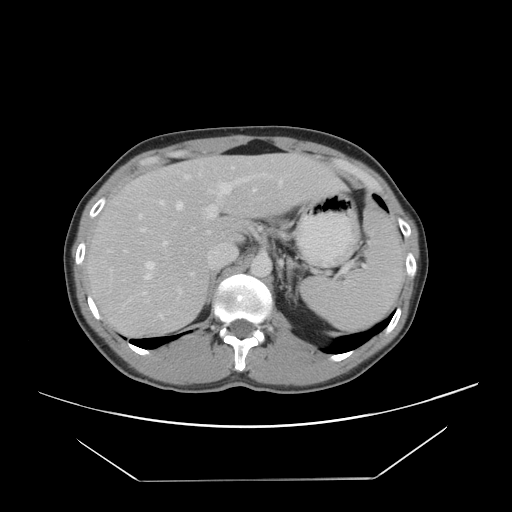

Computed tomography. Abdomen. 512x512.
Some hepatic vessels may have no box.
partial: true
hepatic_vessel:
  # 15 of 20 shown
  - 159:200:164:205
  - 176:201:182:209
  - 209:263:211:266
  - 252:173:265:176
  - 159:313:163:318
  - 145:261:154:269
  - 178:289:181:293
  - 139:215:142:217
  - 108:250:111:252
  - 144:274:151:278
  - 202:205:216:217
  - 140:228:145:231
  - 208:177:249:195
  - 184:175:190:178
  - 279:178:282:186